CT, Slice index 90
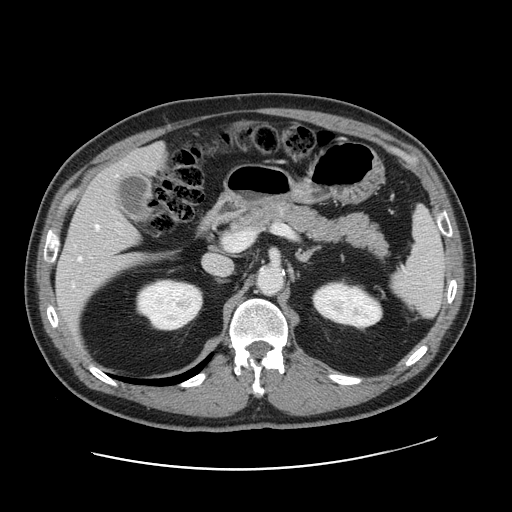
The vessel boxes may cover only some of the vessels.
9 hepatic vessel regions appear at region(72, 326, 74, 330); region(130, 228, 137, 236); region(95, 225, 99, 229); region(156, 144, 162, 147); region(71, 282, 73, 287); region(117, 222, 118, 223); region(78, 257, 81, 259); region(117, 254, 127, 259); region(116, 174, 118, 176).